Slice 24 of 41. Computed tomography.
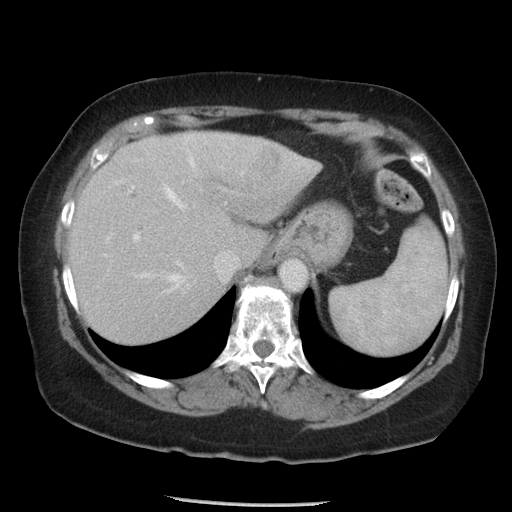 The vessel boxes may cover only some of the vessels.
15 hepatic vessel regions are bounded by left=174, top=260, right=182, bottom=267; left=157, top=172, right=159, bottom=173; left=223, top=251, right=230, bottom=252; left=113, top=179, right=123, bottom=184; left=186, top=284, right=190, bottom=288; left=133, top=232, right=139, bottom=240; left=137, top=272, right=151, bottom=278; left=127, top=185, right=133, bottom=192; left=195, top=173, right=196, bottom=175; left=163, top=184, right=186, bottom=207; left=106, top=232, right=113, bottom=242; left=162, top=274, right=183, bottom=292; left=104, top=254, right=107, bottom=255; left=194, top=280, right=195, bottom=282; left=187, top=156, right=195, bottom=170. The liver tumor appears at left=256, top=146, right=281, bottom=170.